Head | Slice 69 of 155
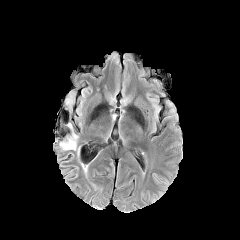
FLAIR MR image.
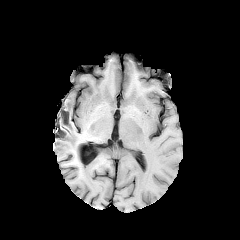
T1-weighted magnetic resonance of the same slice.
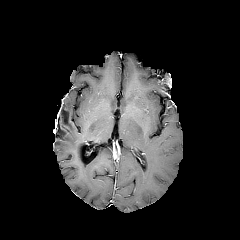
Post-contrast T1-weighted MR.
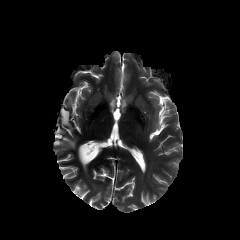
Same slice, T2-weighted MR image.
2 edema regions are located at [x1=59, y1=123, x2=80, y2=154], [x1=65, y1=92, x2=75, y2=110].